CT image
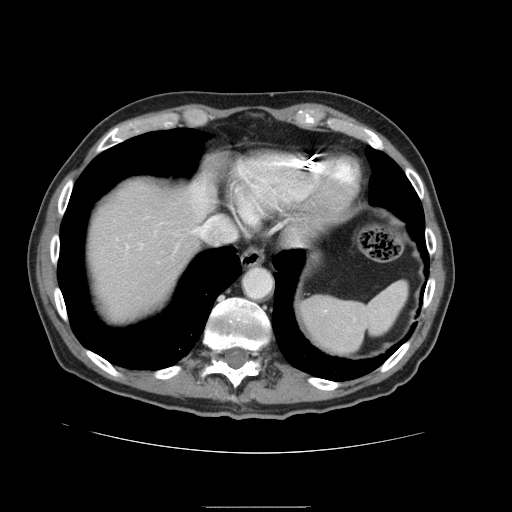 The spleen appears at [x1=301, y1=283, x2=407, y2=356].